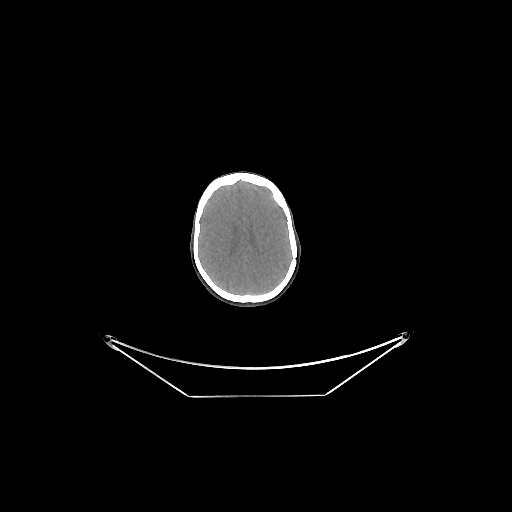
Head, 512x512, CT image
{
  "brain": [
    "(left=198, top=180, right=292, bottom=294)"
  ]
}